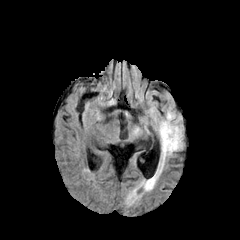
FLAIR magnetic resonance.
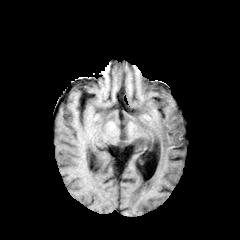
T1-weighted magnetic resonance.
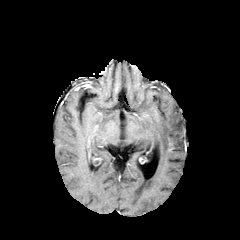
Post-contrast T1-weighted MR image of the same slice.
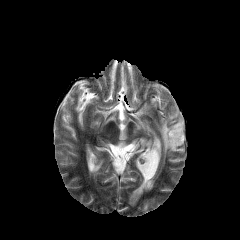
T2-weighted MR of the same slice.
Findings:
- edema: left=129, top=108, right=183, bottom=203